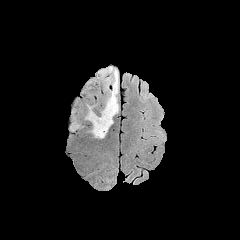
FLAIR magnetic resonance.
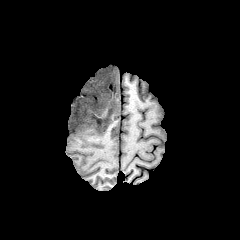
T1-weighted magnetic resonance of the same slice.
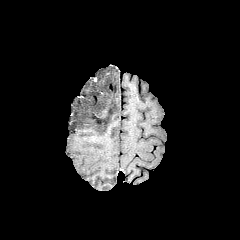
Post-contrast T1-weighted magnetic resonance.
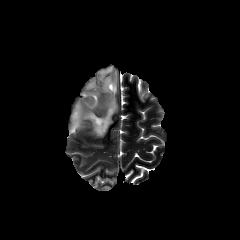
T2-weighted MRI of the same slice.
Brain
Non-enhancing tumor core: (98,71,111,81).
Edema: (70,116,79,129), (86,67,119,138).